Slice 103/155. 240x240 px.
FLAIR magnetic resonance.
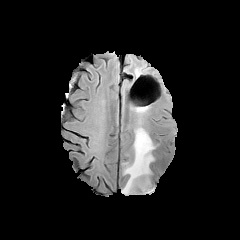
T1-weighted MRI.
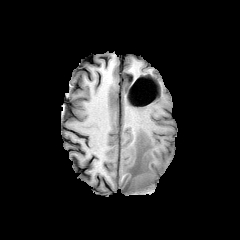
Post-contrast T1-weighted MR image.
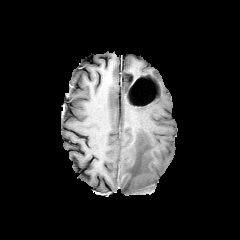
T2-weighted MR.
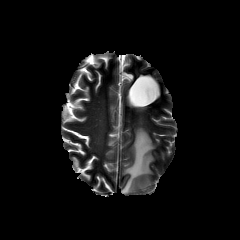
The edema is located at [122,128,154,193].